CT slice. Abdomen. 512x512 px. Slice 24 of 85. Image width 400 mm.
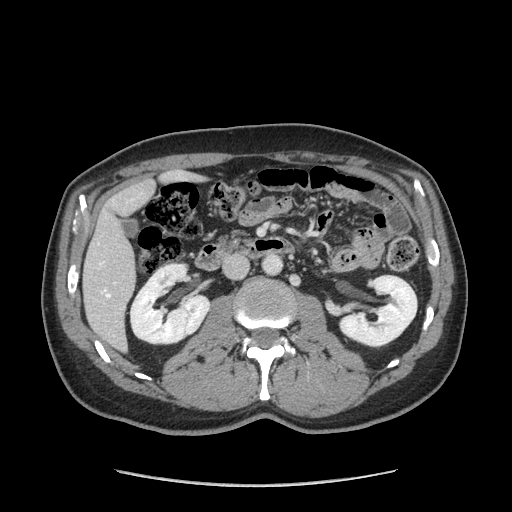

Segmented structures:
- pancreas: l=217, t=232, r=251, b=254